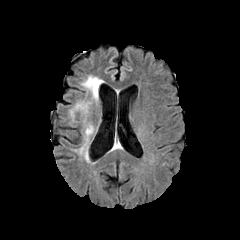
FLAIR magnetic resonance.
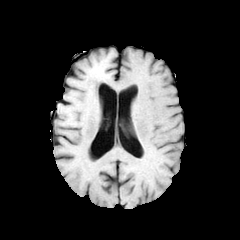
T1-weighted MRI of the same slice.
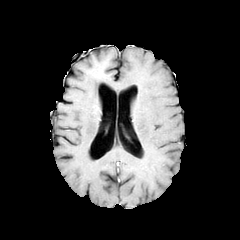
Post-contrast T1-weighted MRI.
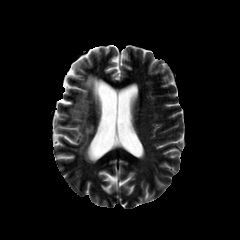
T2-weighted MRI of the same slice.
Head | 240x240
{
  "edema": [
    "left=70, top=75, right=105, bottom=161"
  ]
}